CT slice, 512x512

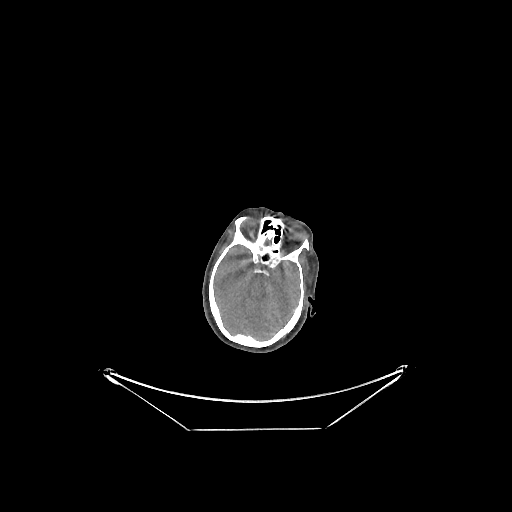

brain:
  - <bbox>264, 238, 271, 245</bbox>
  - <bbox>213, 244, 300, 340</bbox>